FLAIR MRI.
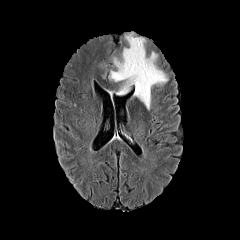
T1-weighted MRI.
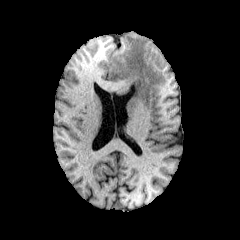
Post-contrast T1-weighted MR.
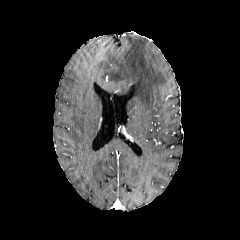
T2-weighted MRI.
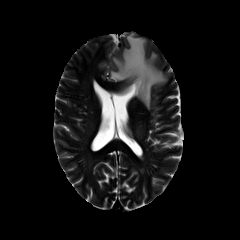
Brain
<segmentation>
  <edema>box(108, 32, 167, 109)</edema>
</segmentation>